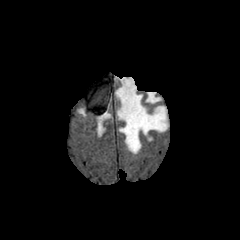
FLAIR MR.
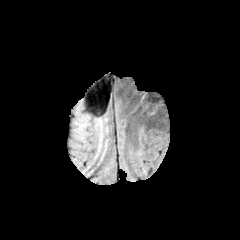
T1-weighted magnetic resonance.
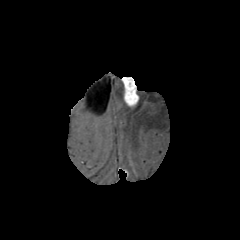
Same slice, post-contrast T1-weighted MR.
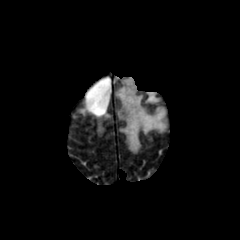
T2-weighted MR image.
Brain
Findings:
* edema: box(115, 79, 168, 153)
* enhancing tumor: box(122, 77, 138, 106)